CT image 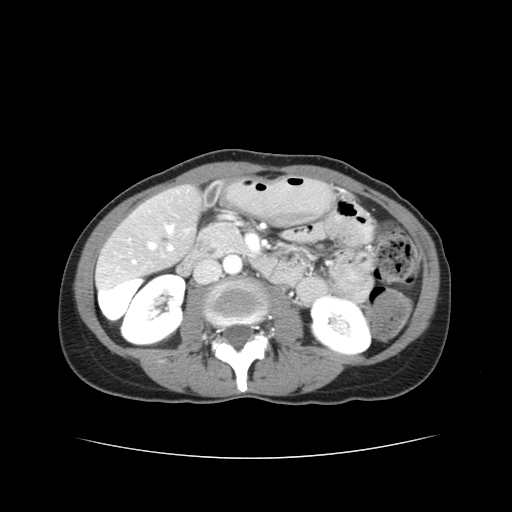
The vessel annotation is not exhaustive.
4 hepatic vessel regions appear at 167,227,172,231; 150,243,154,248; 168,246,172,250; 133,261,135,263.